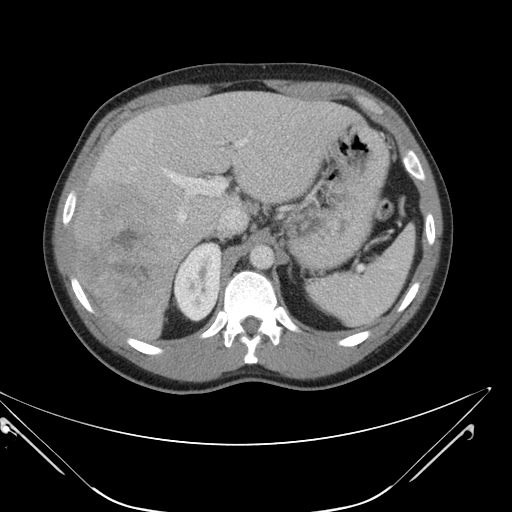
Abdomen, Image size 512x512, CT

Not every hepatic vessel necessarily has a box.
The liver tumor lies within [x1=76, y1=184, x2=175, y2=319]. 9 hepatic vessel regions are located at [x1=178, y1=208, x2=185, y2=221], [x1=164, y1=169, x2=226, y2=194], [x1=249, y1=130, x2=251, y2=133], [x1=218, y1=206, x2=243, y2=228], [x1=196, y1=134, x2=200, y2=137], [x1=150, y1=139, x2=151, y2=141], [x1=236, y1=139, x2=247, y2=145], [x1=186, y1=199, x2=187, y2=200], [x1=130, y1=167, x2=134, y2=169].